Head, 240x240, Slice index 102
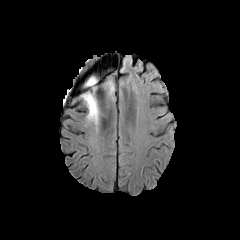
FLAIR MR image.
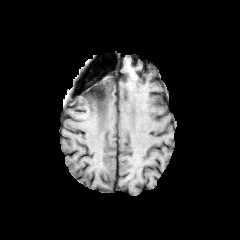
Same slice, T1-weighted MR.
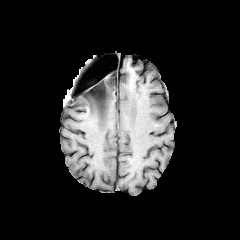
Post-contrast T1-weighted MRI.
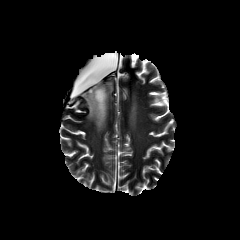
Same slice, T2-weighted magnetic resonance.
The edema appears at x1=80 y1=76 x2=114 y2=124. The non-enhancing tumor core lies within x1=92 y1=85 x2=97 y2=107.